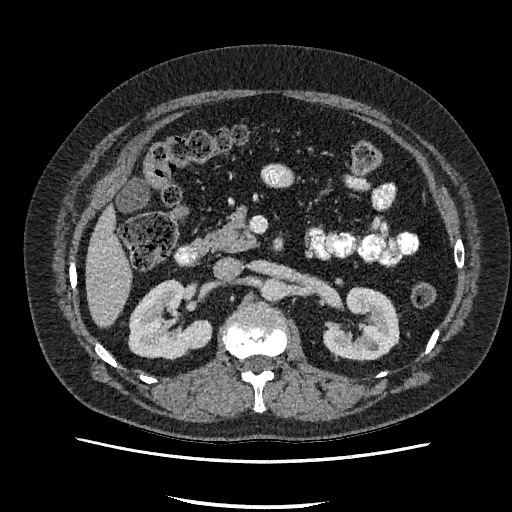
512x512. Liver. CT.
2 kidney regions appear at (x1=130, y1=281, x2=210, y2=357), (x1=324, y1=289, x2=398, y2=359). The liver appears at (x1=85, y1=205, x2=132, y2=327).